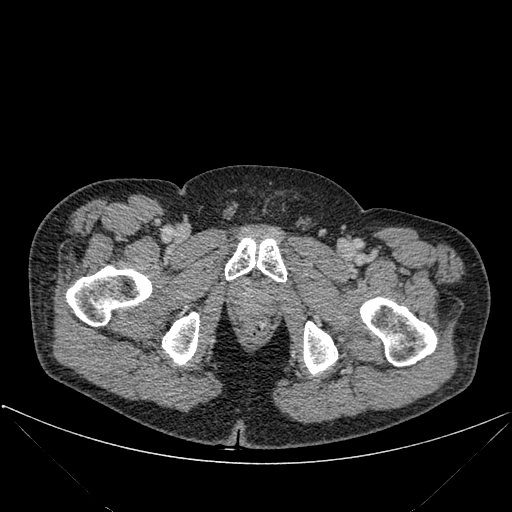
Computed tomography, Image size 512x512
Bone: bounding box (66,266,151,326), (360,297,436,366), (225,238,286,281), (162,312,199,364), (303,321,337,374).